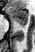

Image size 35x52 | MRI slice | Medial temporal lobe

Posterior hippocampus: (x1=15, y1=21, x2=26, y2=26).
Anterior hippocampus: (x1=7, y1=7, x2=27, y2=21).